MR.

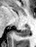 Posterior hippocampus = <box>15,24,30,36</box>.